32x52; MR; Hippocampus

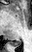

posterior hippocampus: x1=12, y1=40, x2=21, y2=46